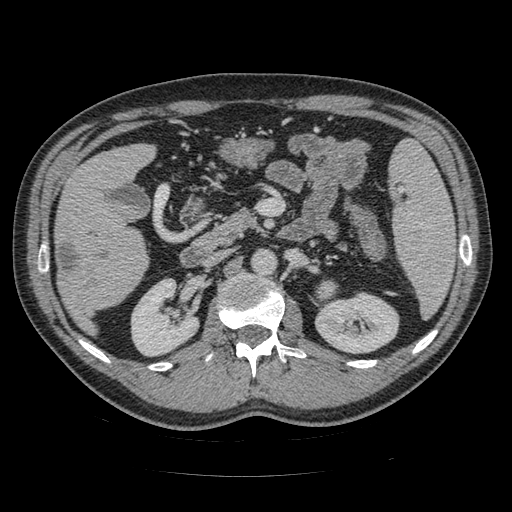

CT.
Findings:
- pancreas: (left=216, top=212, right=253, bottom=238)
- pancreatic tumor: (left=317, top=281, right=336, bottom=298)